Brain
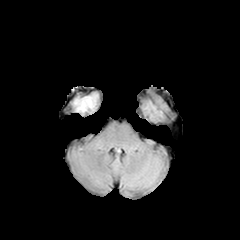
FLAIR magnetic resonance.
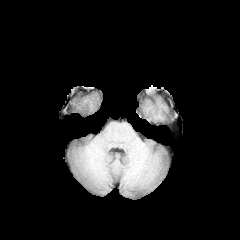
T1-weighted MR of the same slice.
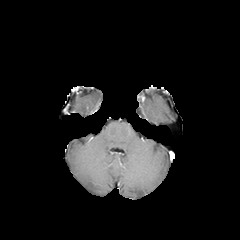
Post-contrast T1-weighted MR image of the same slice.
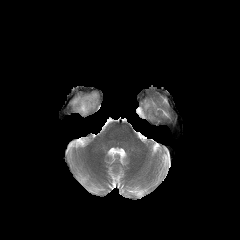
T2-weighted MR.
Annotated regions:
* edema: <box>73,93,98,114</box>